Computed tomography; Slice 525/841; Abdomen 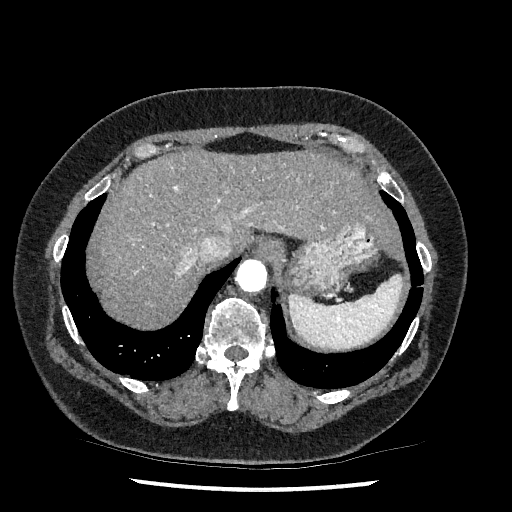

Liver — (94, 151, 403, 327).